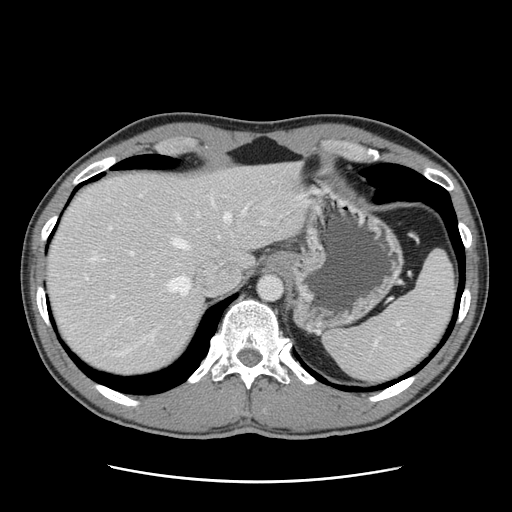
Liver. CT scan slice. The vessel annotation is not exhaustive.
Most prominent 15 of 16 hepatic vessel regions: l=260, t=221, r=263, b=223; l=88, t=256, r=96, b=260; l=242, t=208, r=245, b=214; l=139, t=195, r=141, b=196; l=151, t=336, r=152, b=339; l=115, t=349, r=128, b=354; l=177, t=216, r=179, b=219; l=101, t=259, r=104, b=260; l=108, t=227, r=110, b=228; l=168, t=275, r=188, b=294; l=129, t=252, r=133, b=254; l=173, t=239, r=187, b=247; l=85, t=275, r=87, b=279; l=224, t=213, r=230, b=220; l=112, t=295, r=113, b=297.